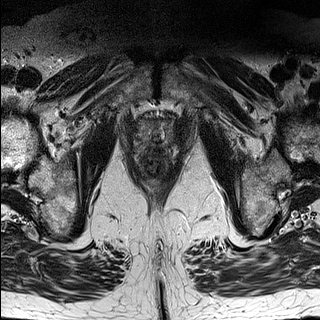
T2-weighted MR.
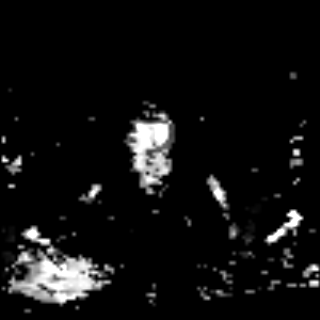
ADC MR image.
Pelvis
<segmentation>
  <prostate>[x1=134, y1=120, x2=175, y2=146]</prostate>
</segmentation>